Brain; Slice 95/155; 240x240; Field of view 240x240 mm
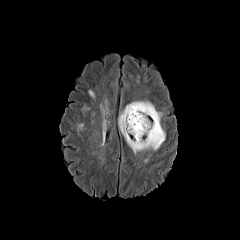
FLAIR MR image.
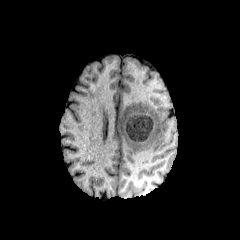
T1-weighted MR image.
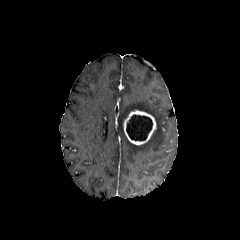
Same slice, post-contrast T1-weighted magnetic resonance.
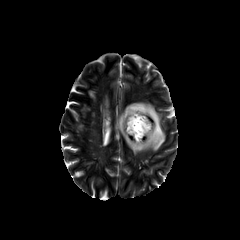
T2-weighted MRI of the same slice.
The edema appears at 120:102:164:154. The enhancing tumor is bounded by 123:110:156:144. The non-enhancing tumor core is located at 126:115:152:141.